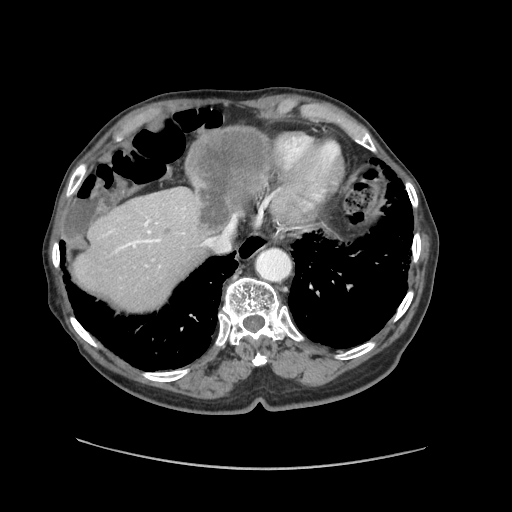
CT scan slice

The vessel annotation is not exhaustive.
Hepatic vessel — 117,238,161,250; 203,215,235,251.
Liver tumor — 189,128,266,230.